CT image. Slice index 513. 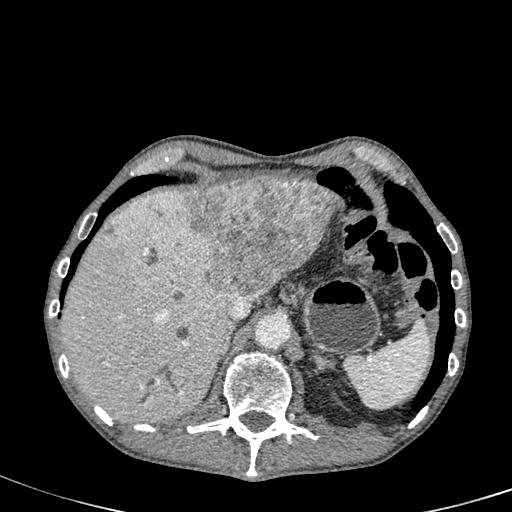 {"liver": ["62:190:239:422"], "liver_lesion": ["183:179:338:299", "175:291:184:302", "104:227:113:234"]}